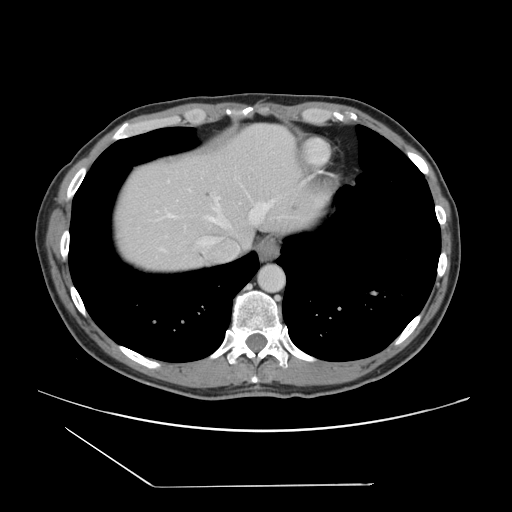
CT image
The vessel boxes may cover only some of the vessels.
7 hepatic vessel regions are bounded by (x1=189, y1=189, x2=190, y2=190), (x1=159, y1=247, x2=162, y2=248), (x1=164, y1=213, x2=173, y2=217), (x1=198, y1=237, x2=205, y2=243), (x1=207, y1=196, x2=230, y2=227), (x1=283, y1=217, x2=289, y2=217), (x1=250, y1=199, x2=275, y2=223).